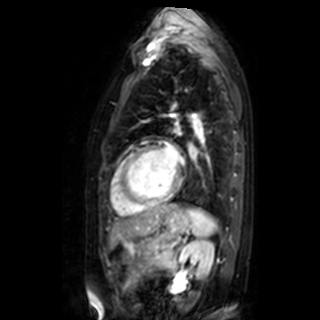

Magnetic resonance
Annotated regions:
- left atrium: [x1=169, y1=149, x2=177, y2=161]